Image size 36x52; MR 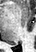

The posterior hippocampus is at bbox=[11, 43, 17, 45].